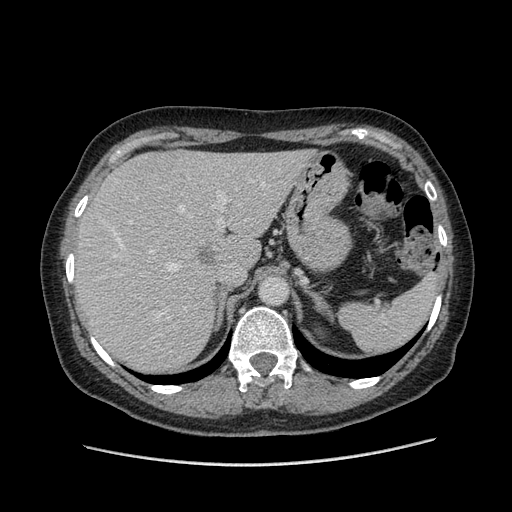

Image size 512x512 | Computed tomography

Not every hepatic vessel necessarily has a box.
Hepatic vessel: bounding box (x1=186, y1=213, x2=191, y2=216), (x1=149, y1=250, x2=153, y2=253), (x1=129, y1=221, x2=132, y2=223), (x1=112, y1=232, x2=124, y2=249), (x1=129, y1=282, x2=136, y2=285), (x1=166, y1=262, x2=179, y2=270), (x1=216, y1=219, x2=223, y2=230), (x1=211, y1=205, x2=214, y2=207), (x1=200, y1=241, x2=202, y2=244), (x1=217, y1=193, x2=228, y2=206), (x1=156, y1=312, x2=163, y2=320).